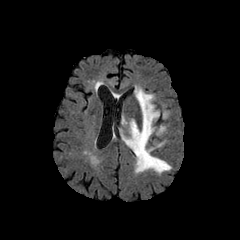
FLAIR magnetic resonance.
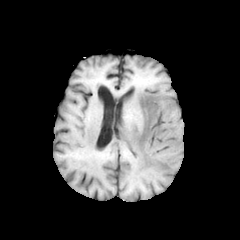
Same slice, T1-weighted magnetic resonance.
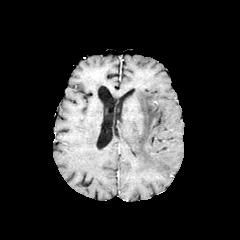
Post-contrast T1-weighted MR image.
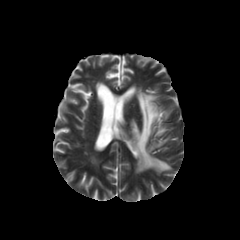
Same slice, T2-weighted MR.
240x240.
Edema: left=120, top=86, right=172, bottom=173; left=155, top=125, right=167, bottom=137.